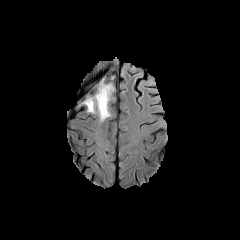
FLAIR MRI.
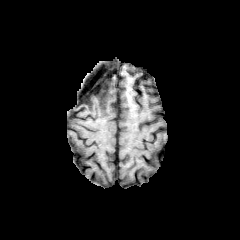
T1-weighted magnetic resonance of the same slice.
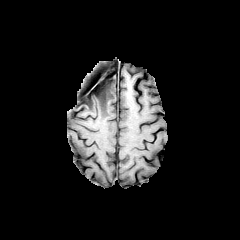
Post-contrast T1-weighted MR image.
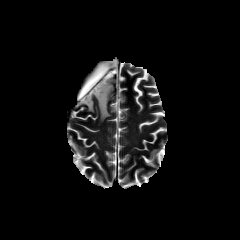
Same slice, T2-weighted MR.
240x240 px.
Non-enhancing tumor core at (x1=84, y1=80, x2=110, y2=101).
Edema at (x1=80, y1=84, x2=113, y2=121).